FLAIR MR image.
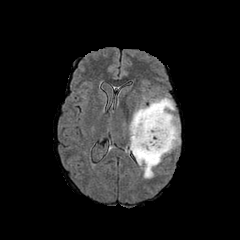
T1-weighted MR image.
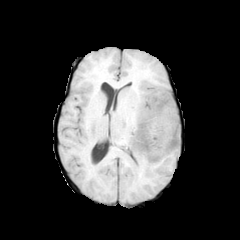
Post-contrast T1-weighted MR image.
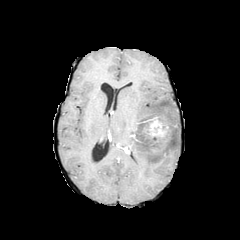
T2-weighted magnetic resonance.
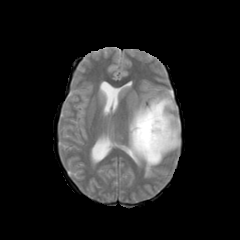
Brain
Enhancing tumor: bounding box [144, 116, 168, 141].
Non-enhancing tumor core: bounding box [130, 114, 168, 154].
Edema: bounding box [129, 94, 180, 178].